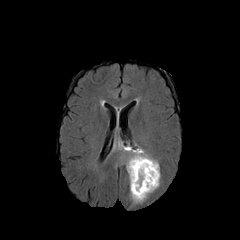
FLAIR MR.
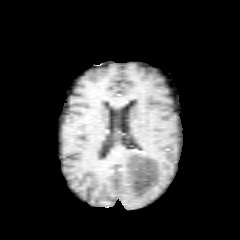
T1-weighted MR image of the same slice.
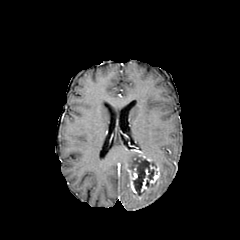
Post-contrast T1-weighted MR of the same slice.
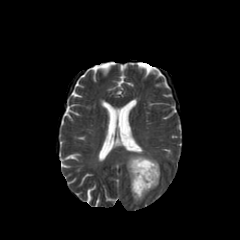
T2-weighted MR image.
Brain.
Enhancing tumor at (131, 165, 137, 194), (141, 165, 159, 191).
Edema at (112, 138, 160, 203).
Non-enhancing tumor core at (128, 157, 155, 195).